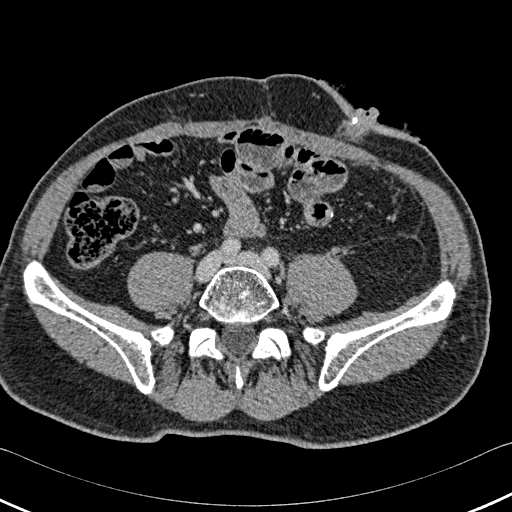 Image size 512x512 | Computed tomography
6 bone regions appear at (x1=303, y1=281, x2=454, y2=390), (x1=24, y1=261, x2=173, y2=393), (x1=235, y1=366, x2=242, y2=388), (x1=189, y1=328, x2=222, y2=359), (x1=252, y1=328, x2=290, y2=359), (x1=199, y1=266, x2=278, y2=322).